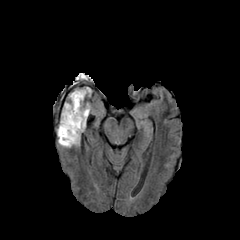
FLAIR magnetic resonance.
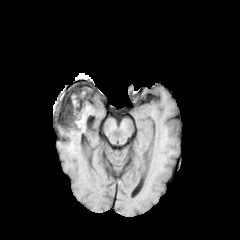
T1-weighted MR image.
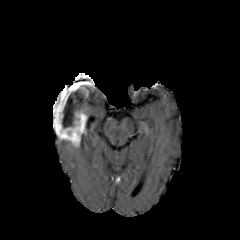
Post-contrast T1-weighted magnetic resonance.
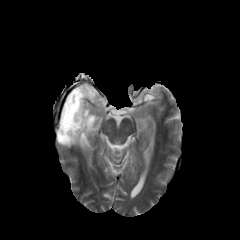
Same slice, T2-weighted MRI.
Brain.
Annotated regions:
- non-enhancing tumor core: 58,103,81,136
- edema: 73,112,85,121; 70,88,88,109; 59,127,83,144